Slice index 124. Image width 240 mm.
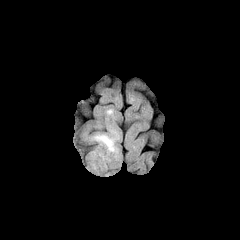
FLAIR MR image.
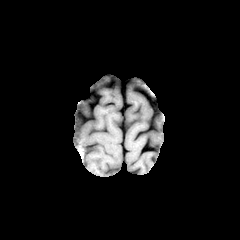
T1-weighted MRI.
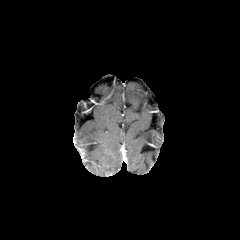
Post-contrast T1-weighted MRI.
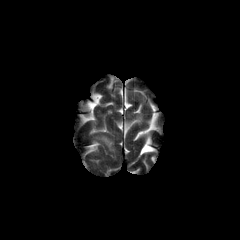
Same slice, T2-weighted magnetic resonance.
Edema — [95,135,113,150].